CT scan slice; 512x512 px; Image width 351 mm; Chest 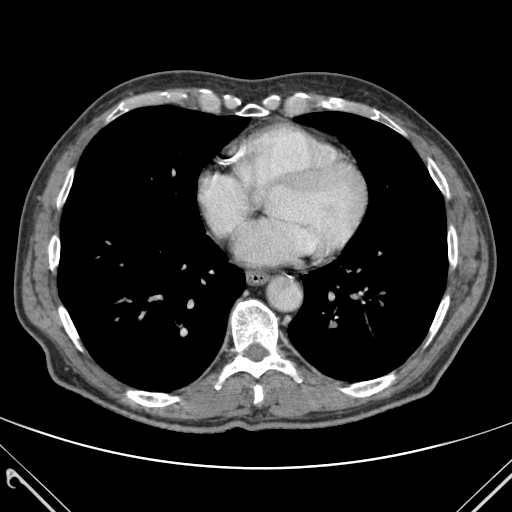

Segmented structures:
- bone: [x1=429, y1=297, x2=448, y2=340], [x1=341, y1=375, x2=393, y2=396], [x1=254, y1=385, x2=262, y2=402], [x1=448, y1=227, x2=457, y2=265], [x1=236, y1=104, x2=268, y2=115], [x1=127, y1=391, x2=178, y2=406], [x1=59, y1=302, x2=81, y2=349], [x1=49, y1=231, x2=59, y2=273], [x1=108, y1=102, x2=128, y2=118], [x1=428, y1=159, x2=448, y2=196], [x1=323, y1=98, x2=398, y2=127], [x1=57, y1=169, x2=72, y2=211], [x1=219, y1=300, x2=295, y2=383]
- lung: [x1=57, y1=105, x2=248, y2=391], [x1=288, y1=112, x2=447, y2=380]